Abdomen | 512x512 px | CT image | Slice 390 of 647

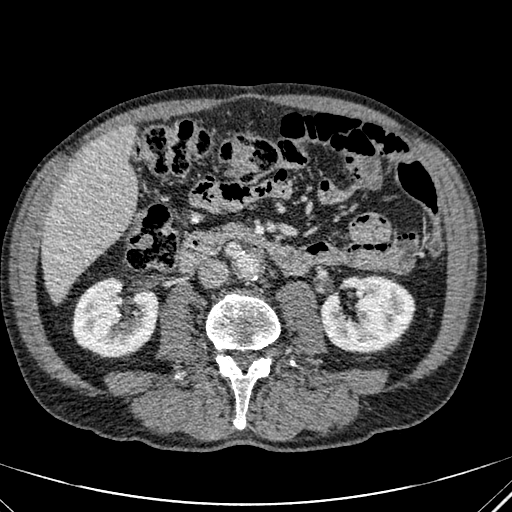

Liver: bounding box (x1=41, y1=124, x2=136, y2=301).
Kidney: bounding box (x1=322, y1=277, x2=413, y2=351), (x1=74, y1=279, x2=157, y2=355).